Slice index 220. CT image. 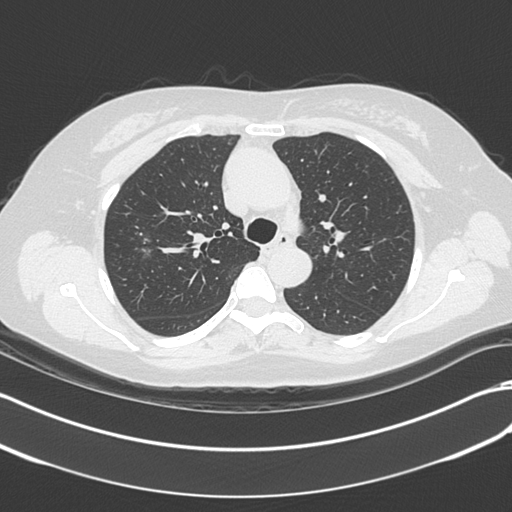 Annotated regions:
* lung tumor: rect(136, 238, 154, 259)